FLAIR MR image.
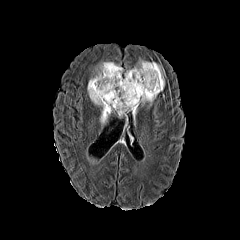
T1-weighted MR.
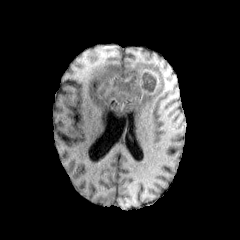
Post-contrast T1-weighted magnetic resonance.
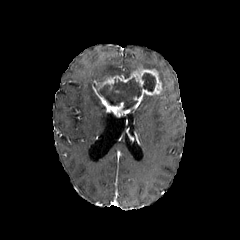
T2-weighted magnetic resonance.
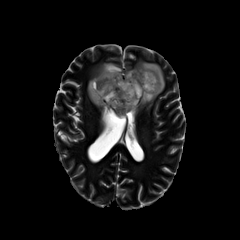
Head
<segmentation>
  <non-enhancing_tumor_core>(97,72,156,112)</non-enhancing_tumor_core>
  <enhancing_tumor>(93,87,129,115), (95,65,162,108)</enhancing_tumor>
  <edema>(87,61,122,125), (140,94,157,109), (124,58,165,90)</edema>
</segmentation>